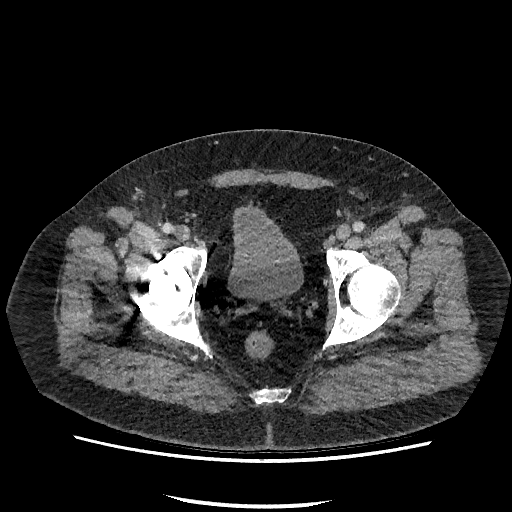

CT slice
Urinary bladder: bounding box (228,203,303,302).